Slice 72 of 155 | Head
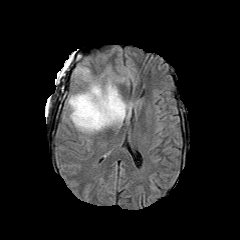
FLAIR MR.
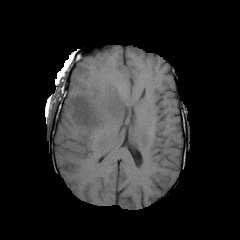
T1-weighted MR image.
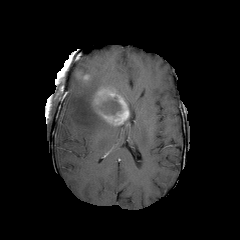
Post-contrast T1-weighted MRI.
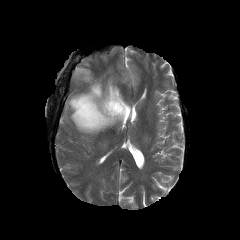
T2-weighted magnetic resonance.
Enhancing tumor — 92:86:129:124.
Non-enhancing tumor core — 99:97:120:116.
Edema — 67:78:112:133, 74:66:89:76, 105:78:116:88.